CT slice | Abdomen
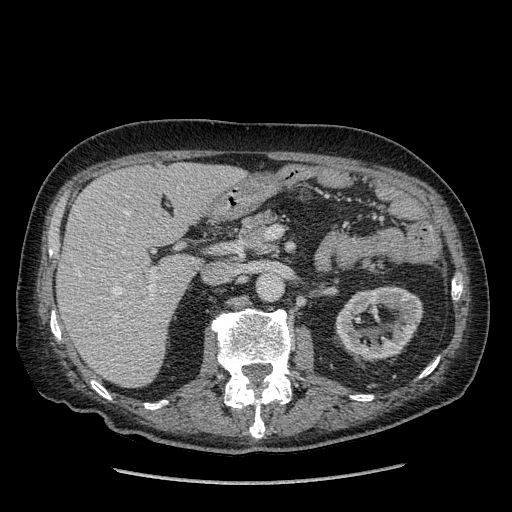 The liver is located at [57,163,241,387]. The kidney is located at [336,287,422,360].